Abdomen | CT | 512x512 px 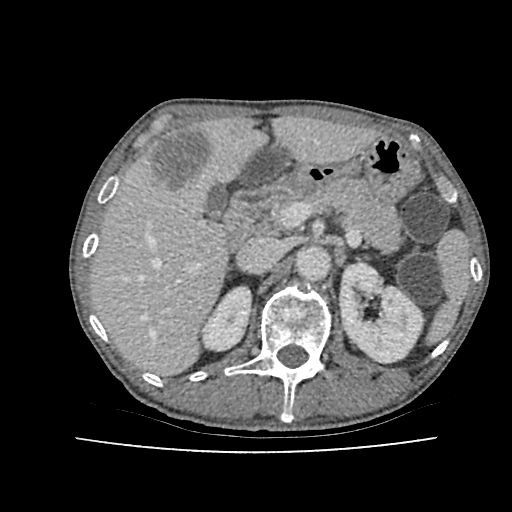
Kidney: bounding box rect(340, 263, 421, 362); rect(204, 287, 250, 349).
Liver lesion: bounding box rect(146, 132, 211, 193).
Liver: bounding box rect(92, 118, 373, 373).